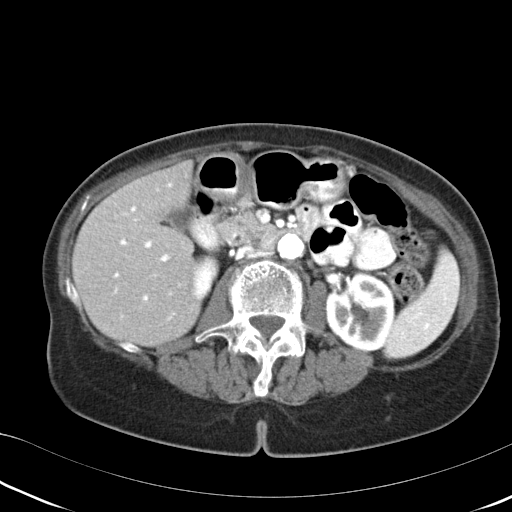

CT scan slice | Abdomen
pancreas: 226 196 286 251